CT slice. Abdomen. Field of view 385x385 mm.

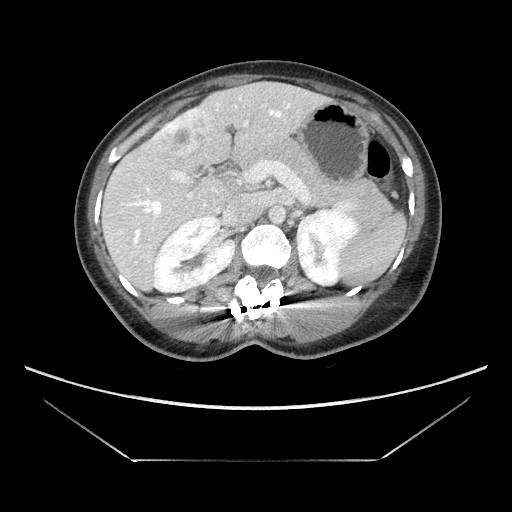
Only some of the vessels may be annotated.
<segmentation>
  <liver_tumor>[x1=162, y1=109, x2=209, y2=152]</liver_tumor>
  <hepatic_vessel>[x1=170, y1=171, x2=187, y2=182], [x1=147, y1=202, x2=160, y2=212], [x1=188, y1=193, x2=192, y2=197], [x1=247, y1=161, x2=288, y2=182]</hepatic_vessel>
</segmentation>